CT scan slice, Liver

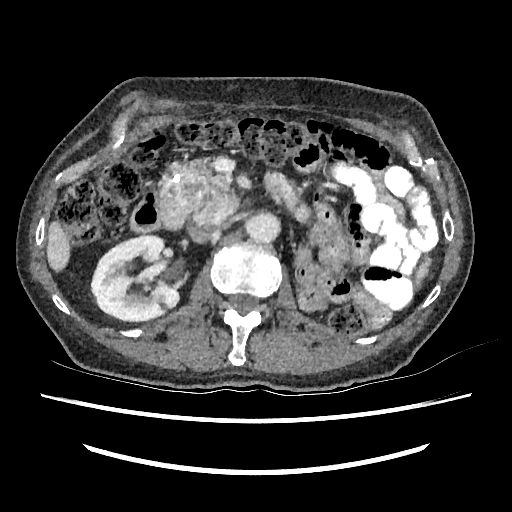
Liver: bounding box bbox(48, 222, 69, 270).
Kidney: bounding box bbox(91, 236, 178, 320).